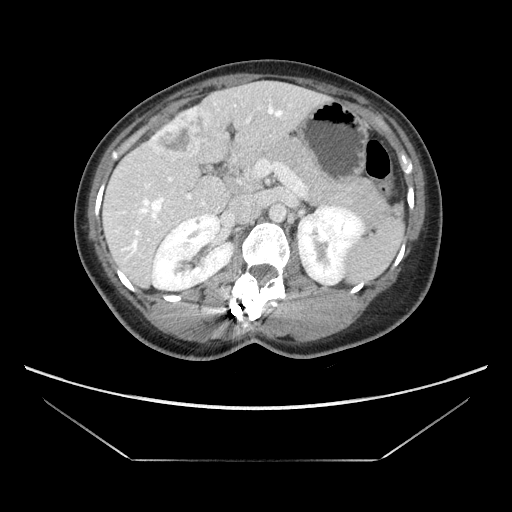
Computed tomography, Image size 512x512
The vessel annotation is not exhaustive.
Hepatic vessel = 256:160:288:184, 151:201:158:214.
Liver tumor = 154:109:201:158.